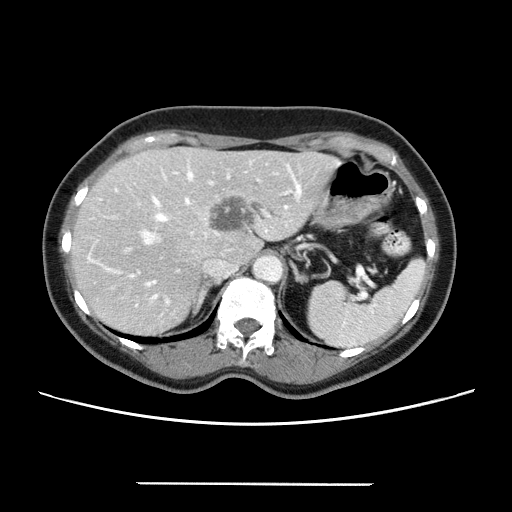

CT scan slice; Abdomen
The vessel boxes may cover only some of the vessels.
The liver tumor is located at rect(211, 196, 254, 230). 8 hepatic vessel regions are located at rect(186, 200, 188, 202); rect(188, 173, 191, 178); rect(142, 230, 154, 243); rect(157, 215, 165, 220); rect(296, 186, 300, 196); rect(166, 299, 167, 302); rect(148, 281, 154, 284); rect(154, 199, 158, 204).